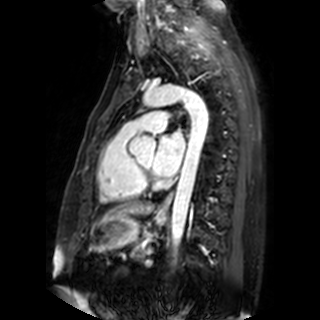

MRI slice, Cardiac

left atrium: 153:131:185:176